Computed tomography
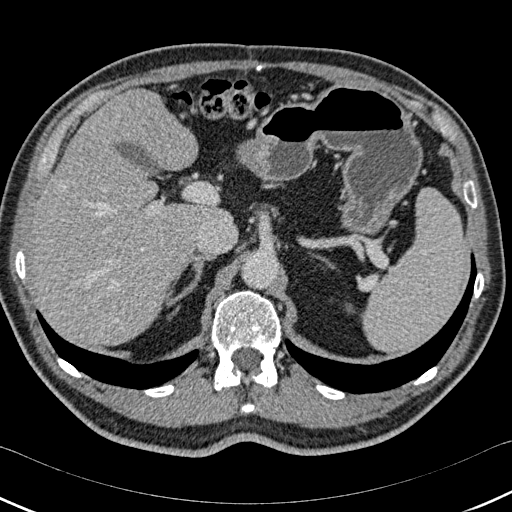
The liver lies within <box>34,88,228,344</box>. 2 lung regions are bounded by <box>36,310,198,389</box>, <box>284,253,476,393</box>. 9 bone regions are bounded by <box>212,291,280,390</box>, <box>463,180,476,207</box>, <box>144,385,173,397</box>, <box>13,251,25,278</box>, <box>414,367,436,384</box>, <box>474,273,483,298</box>, <box>57,358,81,377</box>, <box>242,403,254,412</box>, <box>316,385,344,399</box>.